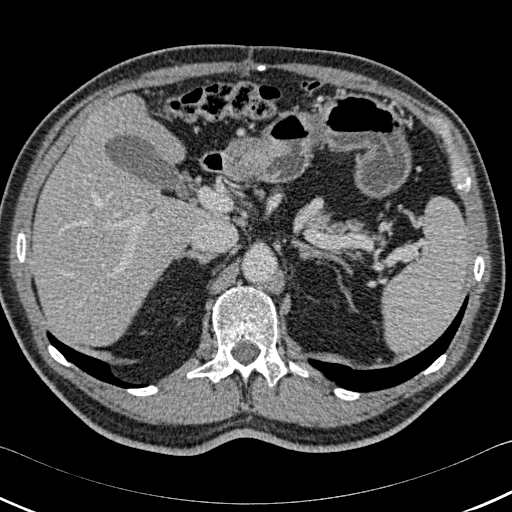 CT
The liver appears at (x1=33, y1=94, x2=208, y2=345). 9 bone regions appear at (x1=187, y1=286, x2=287, y2=386), (x1=127, y1=386, x2=157, y2=395), (x1=474, y1=256, x2=484, y2=280), (x1=334, y1=388, x2=359, y2=400), (x1=48, y1=345, x2=70, y2=366), (x1=457, y1=174, x2=470, y2=191), (x1=289, y1=362, x2=308, y2=376), (x1=16, y1=233, x2=25, y2=262), (x1=423, y1=354, x2=446, y2=374). 2 lung regions appear at (x1=308, y1=295, x2=468, y2=392), (x1=57, y1=342, x2=148, y2=388).